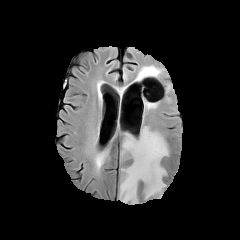
FLAIR MR.
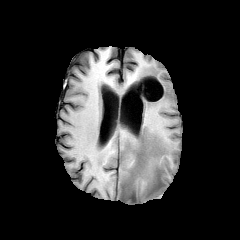
T1-weighted MRI.
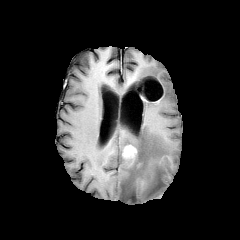
Post-contrast T1-weighted magnetic resonance.
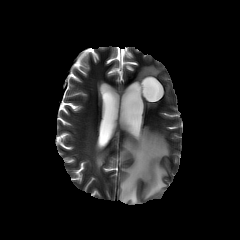
T2-weighted MR.
Image size 240x240.
Annotated regions:
• non-enhancing tumor core: bbox(133, 148, 143, 169)
• edema: bbox(138, 66, 160, 79); bbox(96, 152, 105, 168); bbox(119, 126, 169, 203)
• enhancing tumor: bbox(122, 144, 137, 156)